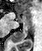
MRI, Hippocampus, 42x51 px

The anterior hippocampus is bounded by [17, 9, 31, 23]. The posterior hippocampus is located at [12, 24, 29, 42].